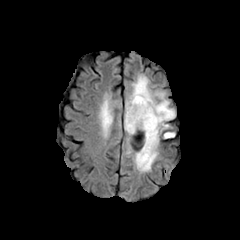
FLAIR MR.
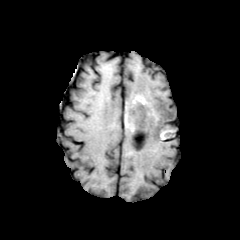
T1-weighted magnetic resonance of the same slice.
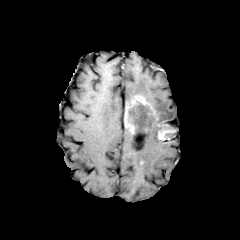
Same slice, post-contrast T1-weighted MR.
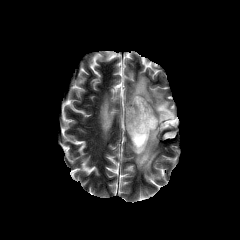
T2-weighted MRI.
240x240.
- edema: [100,102,112,131], [133,124,159,172], [124,74,175,137]
- enhancing tumor: [126,111,135,133], [127,96,147,110]
- non-enhancing tumor core: [128,102,154,118], [135,118,155,142], [156,120,169,139]